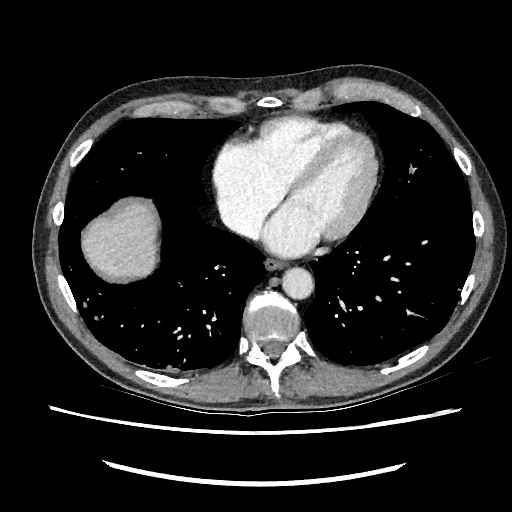

CT slice | 512x512 | Abdomen

The liver is bounded by (82, 204, 156, 275).